Slice 122/683, Computed tomography
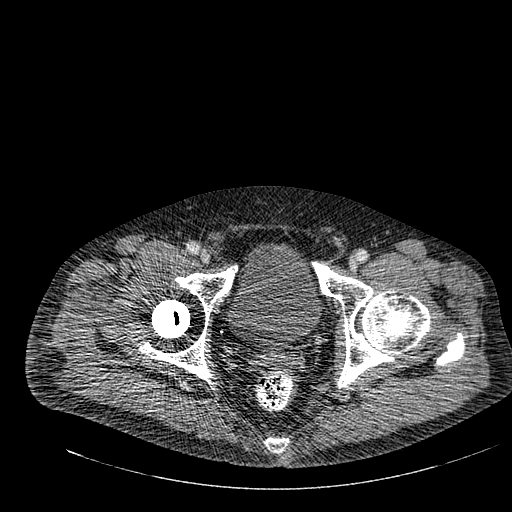
Urinary bladder — 227:243:322:350.